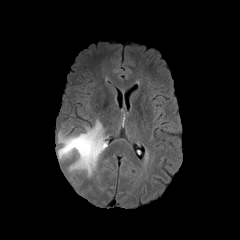
FLAIR magnetic resonance.
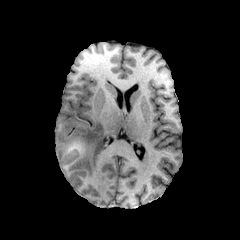
T1-weighted MRI.
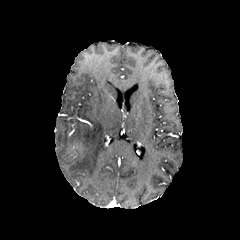
Post-contrast T1-weighted MR of the same slice.
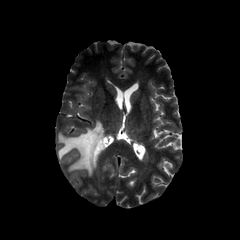
T2-weighted MRI.
<segmentation>
  <edema>(left=57, top=120, right=105, bottom=175)</edema>
</segmentation>